FLAIR magnetic resonance.
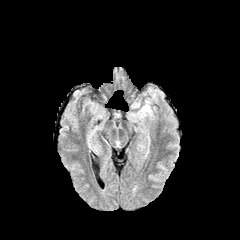
T1-weighted MRI.
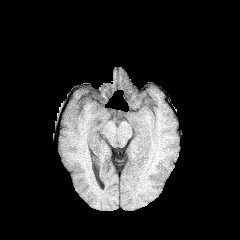
Post-contrast T1-weighted MR image.
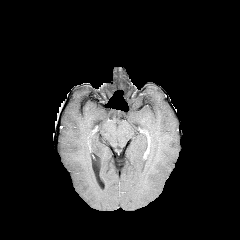
T2-weighted magnetic resonance.
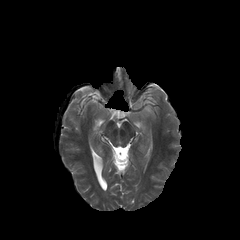
<segmentation>
  <edema>left=139, top=100, right=152, bottom=118</edema>
</segmentation>